Field of view 700x700 mm, Computed tomography, 512x512 px, Slice index 370

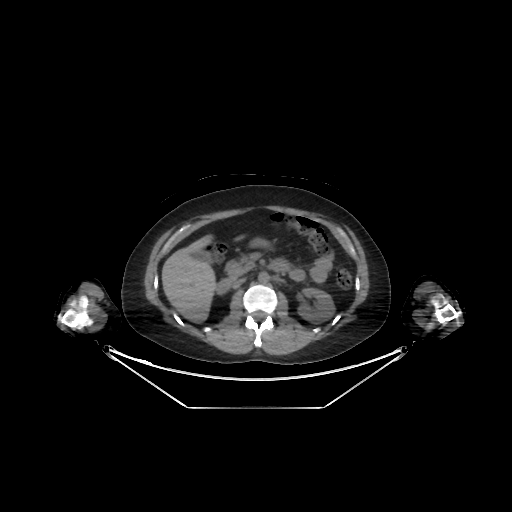

Segmented structures:
- kidney: <bbox>296, 287, 334, 324</bbox>
- liver: <bbox>162, 236, 216, 321</bbox>